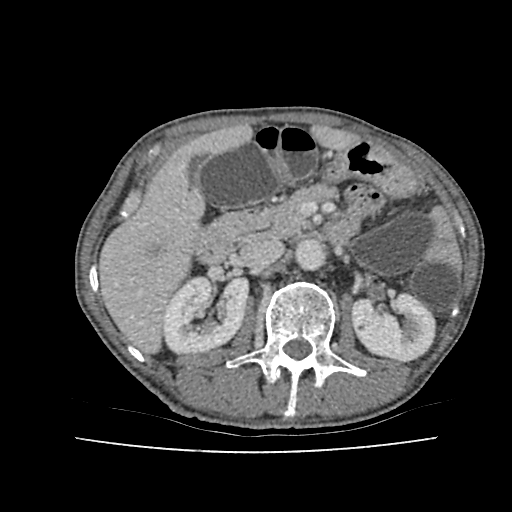
CT, Image size 512x512

<segmentation>
  <liver>100:128:248:349, 318:130:351:146</liver>
  <kidney>164:278:247:352, 353:295:434:360</kidney>
</segmentation>